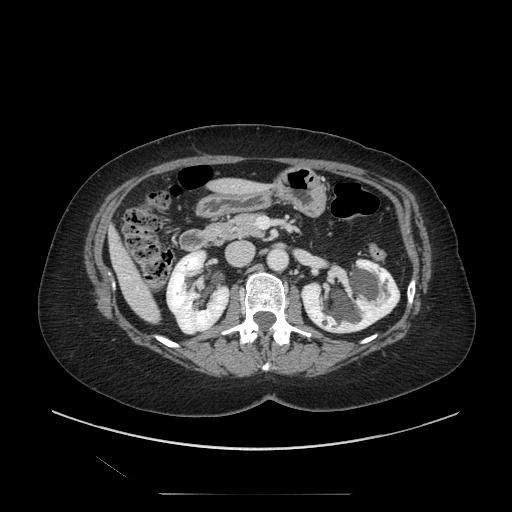

Image size 512x512 | Computed tomography
Findings:
* pancreas: x1=213, y1=213, x2=264, y2=244